Field of view 472x472 mm | CT scan slice | Image size 512x512 | Lower abdomen
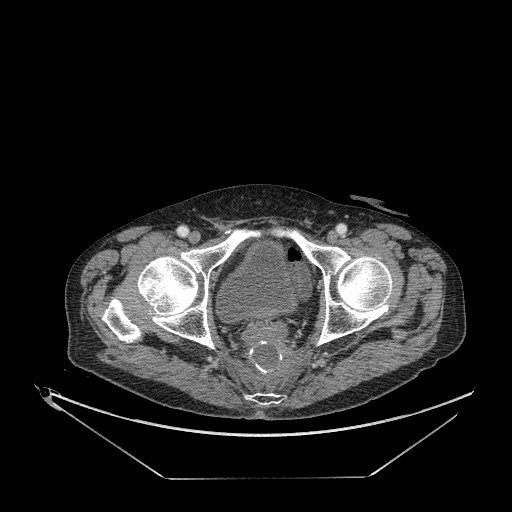

{
  "urinary_bladder": [
    "[x1=216, y1=240, x2=303, y2=322]"
  ]
}